Liver; CT
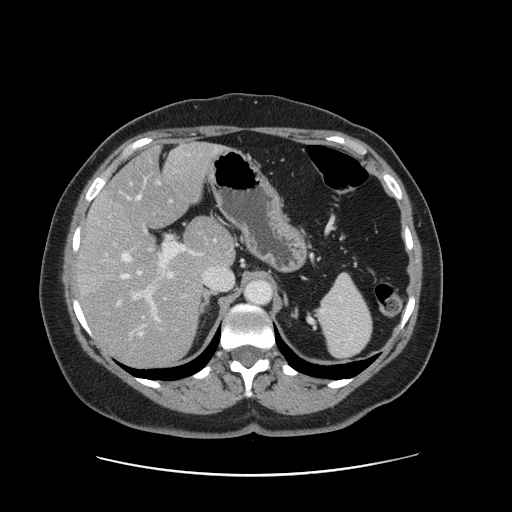

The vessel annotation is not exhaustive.
Segmented structures:
* hepatic vessel: box=[143, 325, 145, 326]; box=[132, 291, 159, 320]; box=[122, 274, 128, 278]; box=[167, 272, 173, 277]; box=[138, 271, 140, 274]; box=[182, 245, 201, 255]; box=[122, 253, 130, 261]; box=[118, 300, 121, 303]; box=[130, 183, 132, 184]; box=[139, 331, 142, 335]